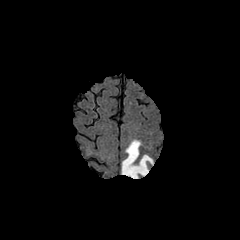
FLAIR magnetic resonance.
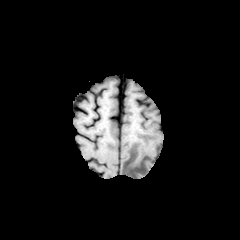
T1-weighted MR image.
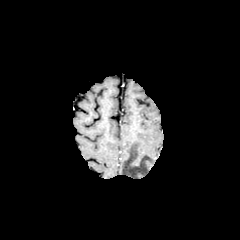
Post-contrast T1-weighted magnetic resonance of the same slice.
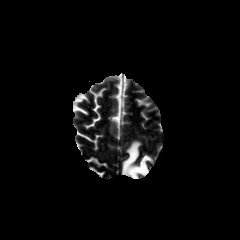
T2-weighted MRI.
Head
Edema = bbox(122, 140, 153, 178).